Field of view 398x398 mm | CT
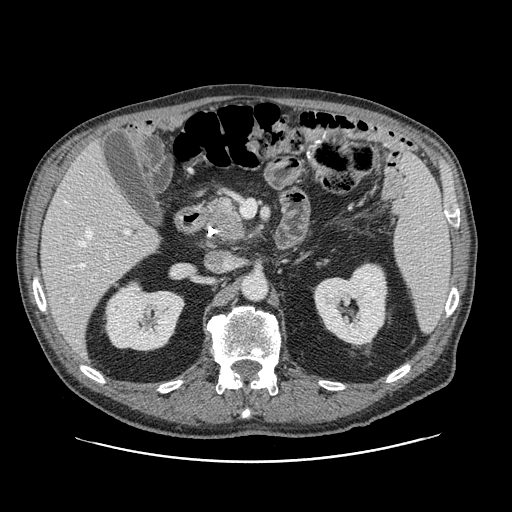 Pancreatic tumor: bounding box (left=213, top=212, right=240, bottom=238).
Pancreas: bounding box (left=208, top=198, right=244, bottom=242).